FLAIR MRI.
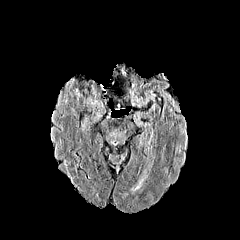
T1-weighted MR image.
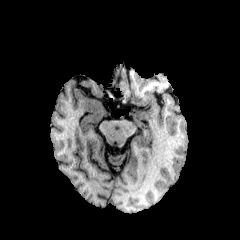
Post-contrast T1-weighted MRI.
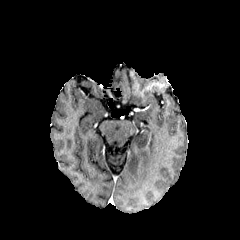
T2-weighted MR image.
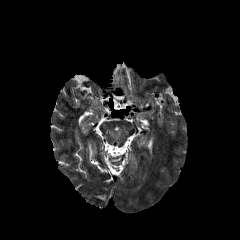
Brain.
edema: bbox(132, 177, 145, 190)